FLAIR MR image.
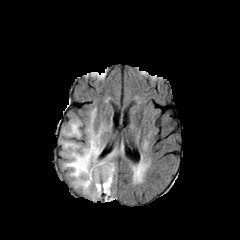
T1-weighted magnetic resonance.
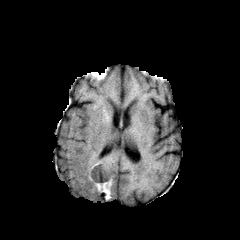
Post-contrast T1-weighted MR image.
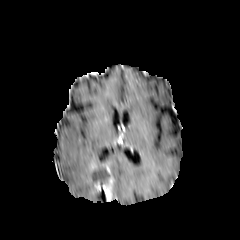
T2-weighted MR.
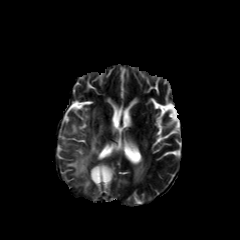
Brain; 240x240
The non-enhancing tumor core is bounded by [90,164,109,186]. The enhancing tumor is located at [95,164,112,199]. 3 edema regions are bounded by [90,109,95,124], [62,125,122,201], [62,120,81,137].